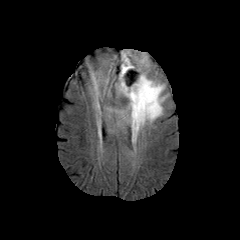
FLAIR MRI.
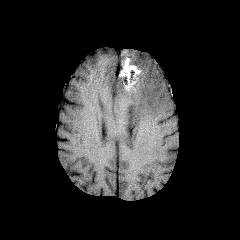
Same slice, T1-weighted MRI.
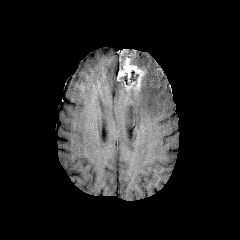
Post-contrast T1-weighted MR of the same slice.
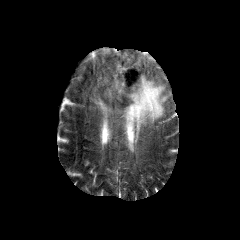
T2-weighted magnetic resonance.
Head; 240x240
The enhancing tumor is located at box(117, 57, 144, 88). The edema is located at box(114, 53, 169, 149). 2 non-enhancing tumor core regions are bounded by box(119, 52, 142, 70); box(116, 70, 140, 94).